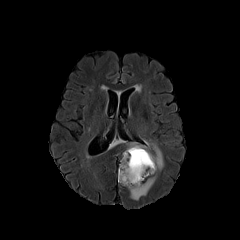
FLAIR MR image.
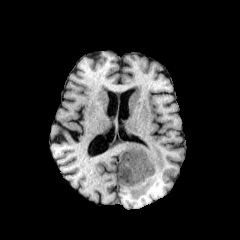
T1-weighted MR image of the same slice.
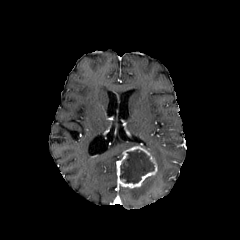
Post-contrast T1-weighted MRI of the same slice.
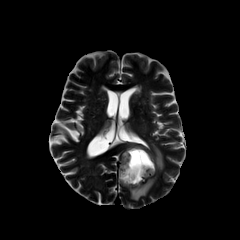
T2-weighted MR of the same slice.
Brain.
Edema = (130, 176, 155, 200), (152, 147, 163, 171).
Enhancing tumor = (117, 145, 157, 188).
Non-enhancing tumor core = (120, 150, 154, 183).